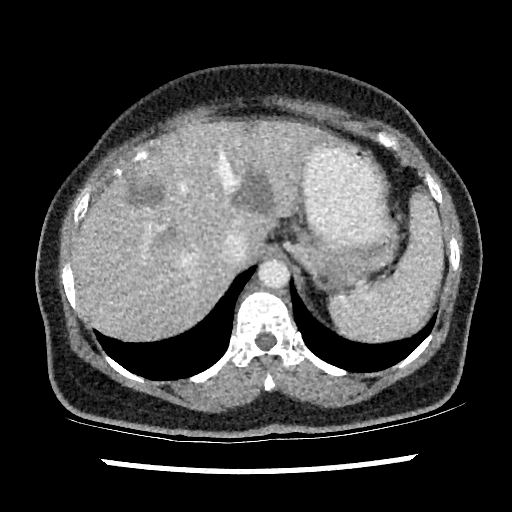
CT scan slice
* liver: bbox(70, 120, 334, 339)
* liver lesion: bbox(125, 182, 164, 204); bbox(241, 122, 258, 131); bbox(233, 172, 273, 217)